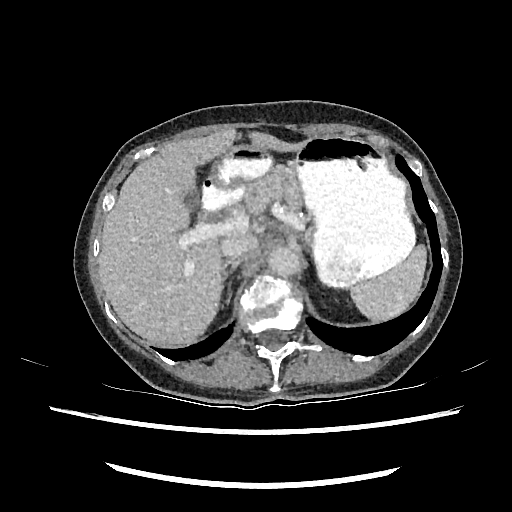

Abdomen | CT slice
2 liver regions appear at box(99, 129, 235, 344); box(254, 133, 299, 150).